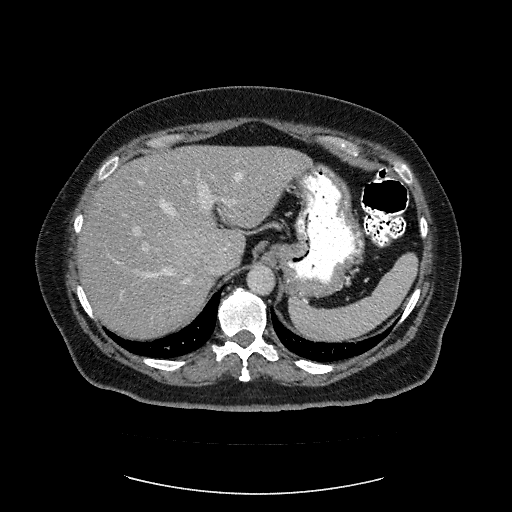
CT image. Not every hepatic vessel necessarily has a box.
hepatic vessel: box(134, 226, 140, 234); box(138, 180, 142, 183); box(192, 181, 236, 208); box(235, 172, 242, 180); box(142, 243, 149, 251); box(122, 290, 123, 293); box(184, 180, 187, 182); box(183, 278, 189, 283); box(116, 261, 118, 262); box(161, 200, 174, 213); box(197, 171, 199, 179); box(137, 268, 172, 277)